Computed tomography 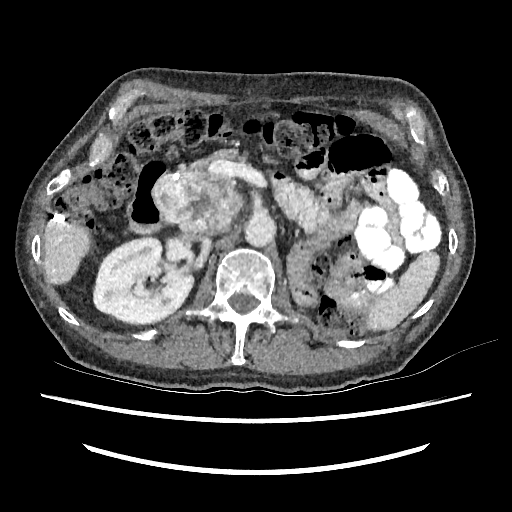
The liver lies within (44,221,90,284). The kidney is at (94,238,193,323).